MR image; Slice 9 of 34; Hippocampus
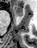
Anterior hippocampus at [x1=13, y1=5, x2=22, y2=16].